Image size 512x512. CT. 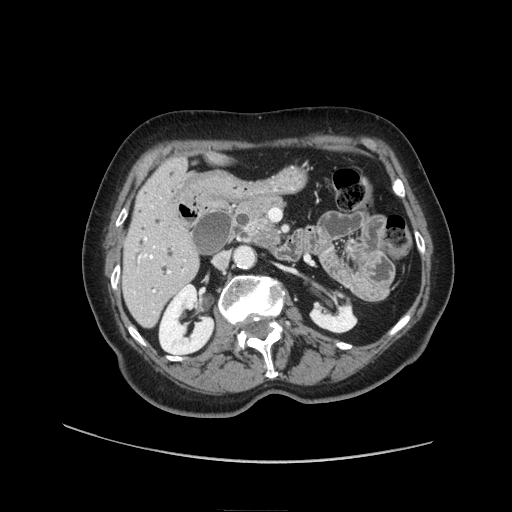

Pancreas — region(232, 197, 283, 247).
Pancreatic tumor — region(255, 226, 279, 247).